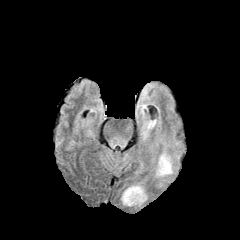
FLAIR MRI.
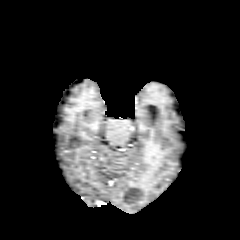
T1-weighted MRI.
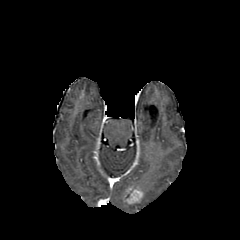
Same slice, post-contrast T1-weighted MR.
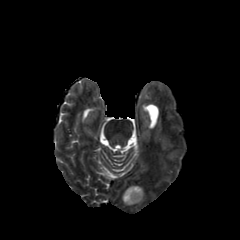
T2-weighted MRI.
240x240
The edema appears at (158,155,171,175). The enhancing tumor is at (122,184,144,205).